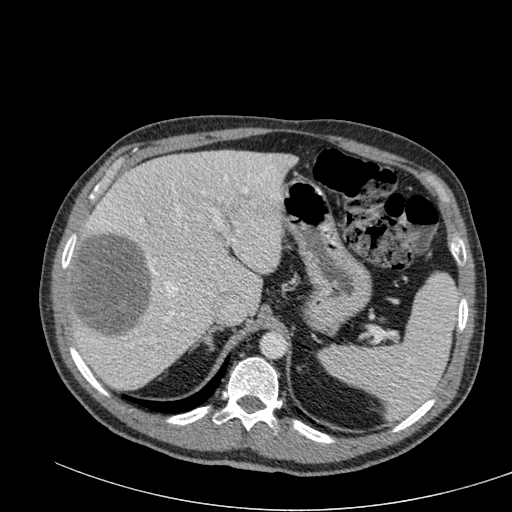

CT
The liver lesion is bounded by [66,233,150,336]. The liver is bounded by [68,150,296,389].